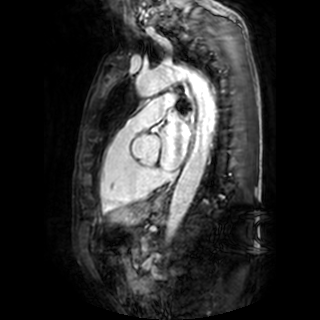 MR image | Cardiac
{"left_atrium": ["l=160, t=113, r=189, b=170"]}